Image size 240x240 | Head
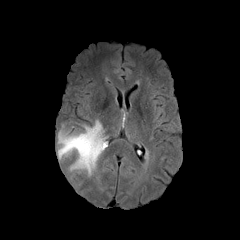
FLAIR MR image.
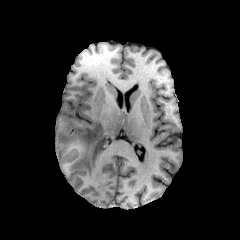
Same slice, T1-weighted MR image.
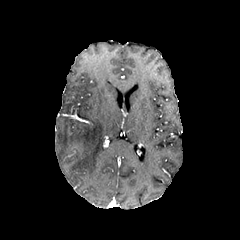
Post-contrast T1-weighted MR of the same slice.
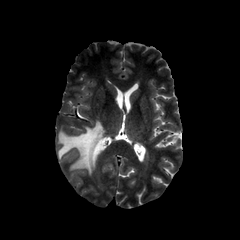
T2-weighted MR image.
Segmented structures:
• edema: <bbox>57, 120, 104, 176</bbox>